Abdomen. Slice 212 of 410. Computed tomography. 512x512 px.

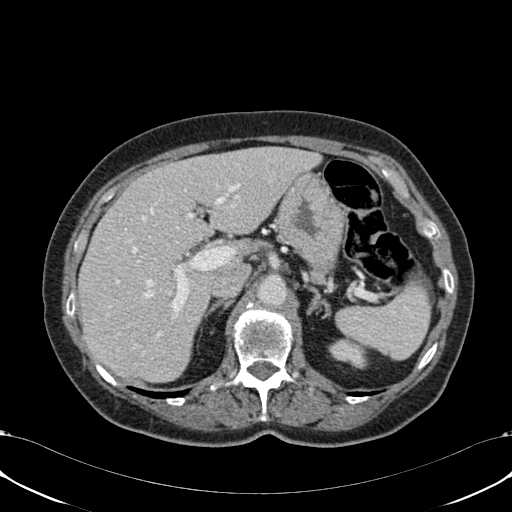 {
  "kidney": [
    "x1=330 y1=338 x2=364 y2=367"
  ],
  "liver": [
    "x1=78 y1=147 x2=321 y2=382"
  ]
}